Brain | Image size 240x240
FLAIR magnetic resonance.
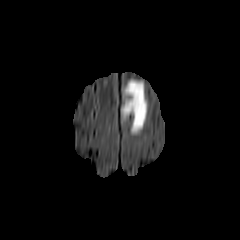
T1-weighted MRI.
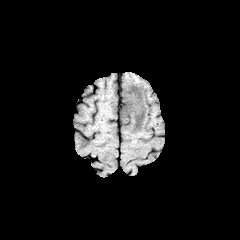
Post-contrast T1-weighted magnetic resonance.
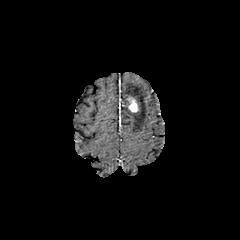
T2-weighted MRI.
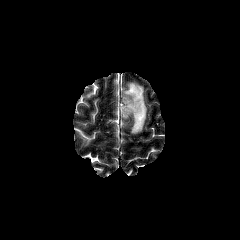
Segmented structures:
* edema: box(120, 79, 147, 134)
* enhancing tumor: box(128, 97, 137, 112)